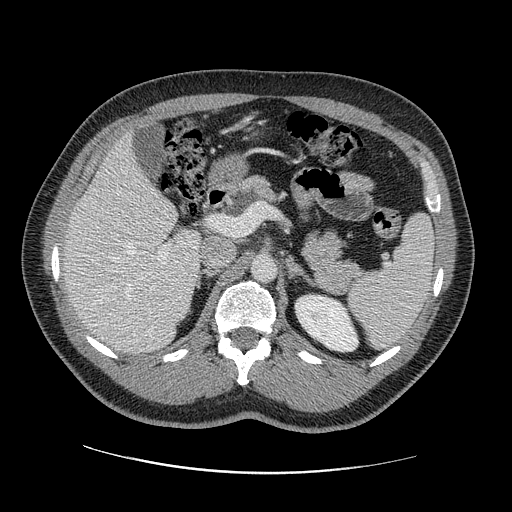 CT slice

pancreatic tumor: (left=225, top=189, right=260, bottom=217) | pancreas: (left=301, top=227, right=364, bottom=293), (left=223, top=175, right=289, bottom=211)